CT image. 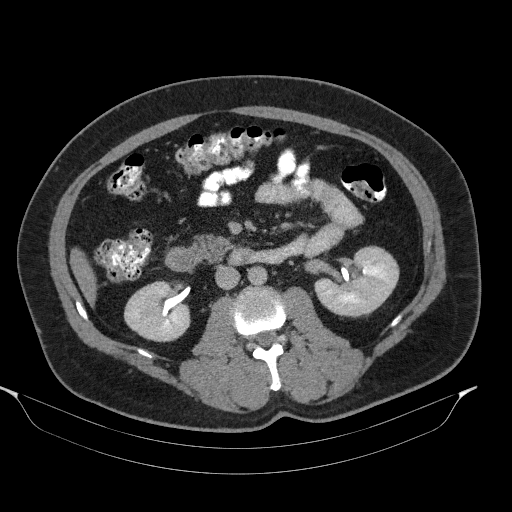

pancreas: (192,234,229,263)